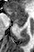

MR
Posterior hippocampus = bbox=[14, 21, 26, 27].
Anterior hippocampus = bbox=[6, 8, 27, 21].